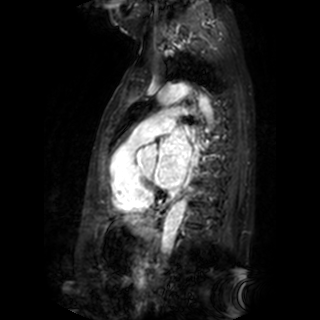
MR image | Heart
The left atrium lies within box=[155, 129, 191, 188].